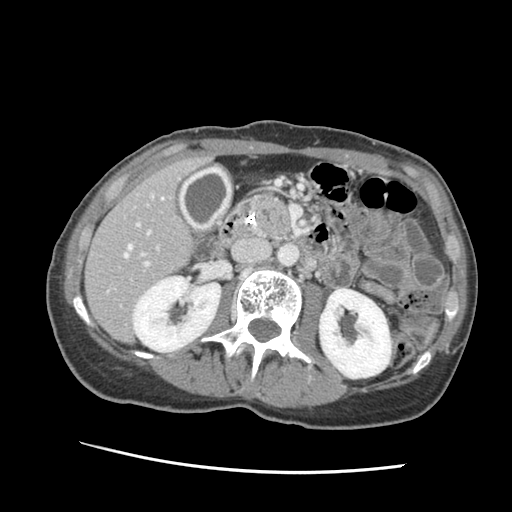

Abdomen | CT slice
Pancreas — x1=245, y1=191, x2=294, y2=239.